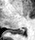

Medial temporal lobe; Magnetic resonance
The posterior hippocampus is located at bbox(9, 28, 24, 34).